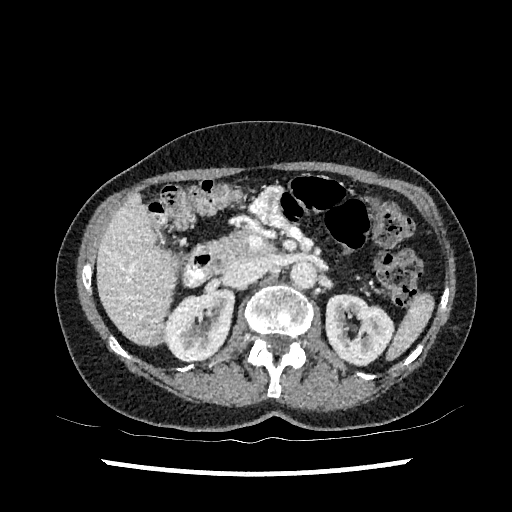
CT slice

2 kidney regions are bounded by <box>326,295,393,364</box>, <box>165,284,233,361</box>. The liver is at <box>97,192,177,344</box>.